Hippocampus, Field of view 33 mm wide, 1.00 mm slice spacing, MRI slice

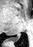

Posterior hippocampus at (12,35,20,41).